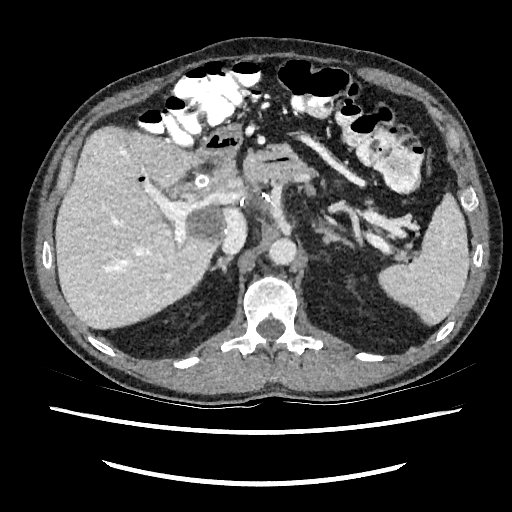
CT slice.
3 liver regions appear at (x1=56, y1=128, x2=216, y2=327), (x1=222, y1=155, x2=234, y2=167), (x1=225, y1=173, x2=236, y2=188). 2 focal liver lesion regions appear at (x1=189, y1=209, x2=221, y2=241), (x1=172, y1=166, x2=235, y2=200).